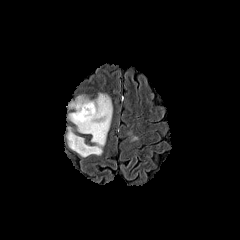
FLAIR magnetic resonance.
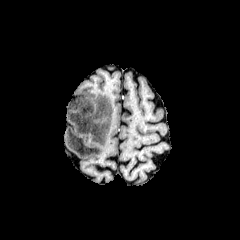
Same slice, T1-weighted MR.
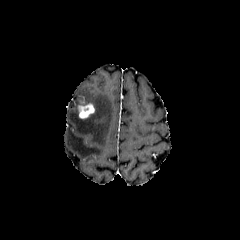
Same slice, post-contrast T1-weighted MR image.
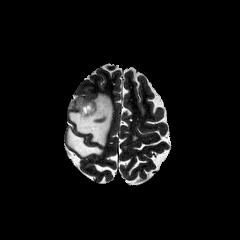
T2-weighted MR.
Segmented structures:
* edema: 67 93 113 157
* enhancing tumor: 77 103 94 119